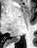

37x48, Hippocampus, MRI slice
The posterior hippocampus is at [x1=11, y1=38, x2=20, y2=42].